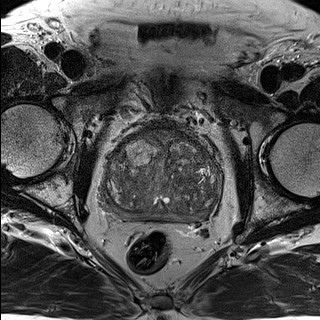
T2-weighted magnetic resonance.
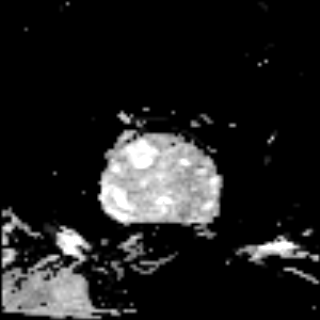
ADC MR image.
Pelvis
Prostate peripheral zone at x1=105 y1=190 x2=212 y2=219.
Prostate transition zone at x1=105 y1=132 x2=219 y2=213.